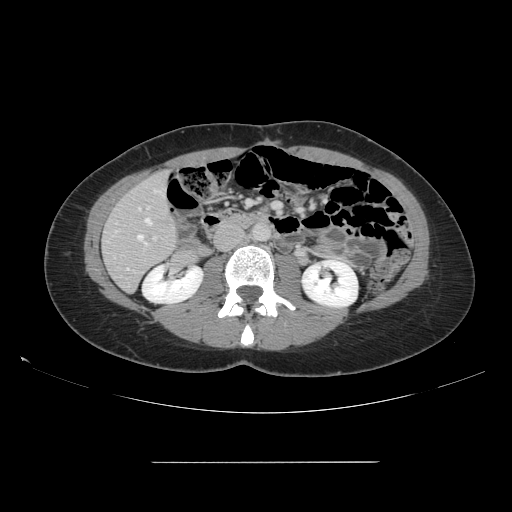 Abdomen, CT
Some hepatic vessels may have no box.
<segmentation>
  <hepatic_vessel>left=145, top=242, right=147, bottom=244; left=147, top=207, right=149, bottom=208; left=153, top=237, right=155, bottom=239; left=154, top=189, right=162, bottom=195; left=145, top=218, right=151, bottom=224; left=137, top=234, right=143, bottom=241</hepatic_vessel>
</segmentation>